CT. Image size 512x512.

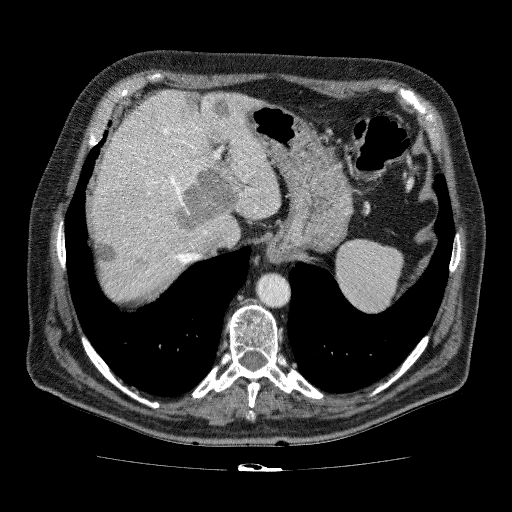

7 liver lesion regions are bounded by (x1=132, y1=255, x2=150, y2=267), (x1=88, y1=217, x2=119, y2=265), (x1=179, y1=90, x2=206, y2=118), (x1=209, y1=95, x2=233, y2=120), (x1=143, y1=110, x2=162, y2=134), (x1=172, y1=162, x2=240, y2=234), (x1=122, y1=217, x2=146, y2=236). The liver is bounded by (x1=86, y1=90, x2=281, y2=301).